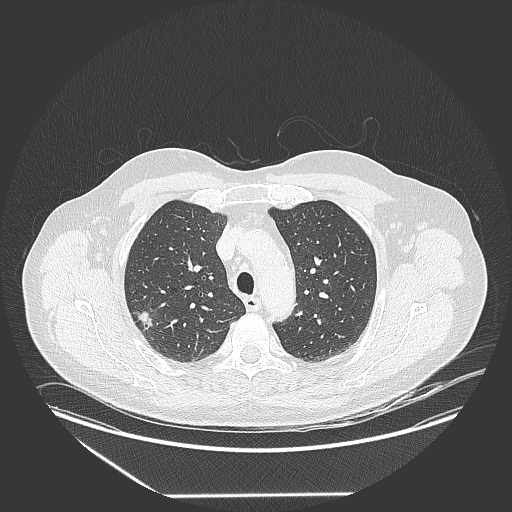 Lung, CT
lung_tumor:
  - rect(130, 311, 152, 330)